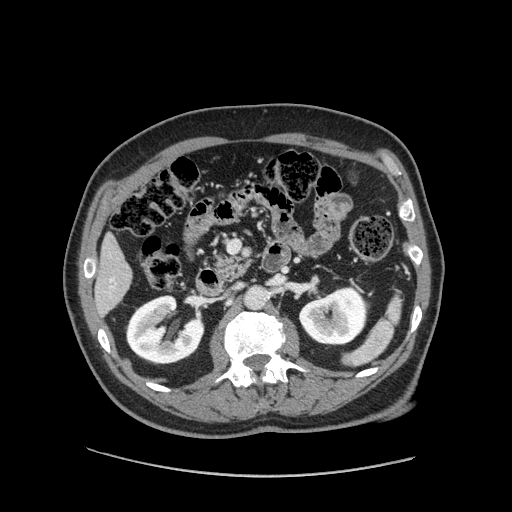 CT image | 512x512 px
Findings:
- pancreas: {"x1": 211, "y1": 256, "x2": 250, "y2": 281}